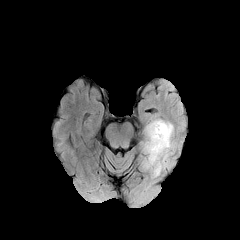
FLAIR MR image.
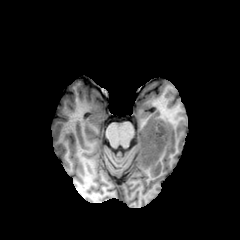
T1-weighted magnetic resonance.
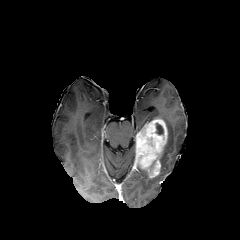
Post-contrast T1-weighted MRI.
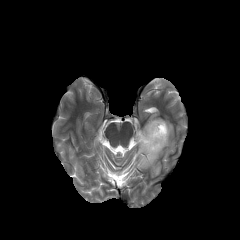
T2-weighted MRI of the same slice.
Head.
The enhancing tumor is located at l=135, t=119, r=167, b=178. The non-enhancing tumor core lies within l=156, t=123, r=163, b=134. The edema appears at l=159, t=122, r=173, b=158.